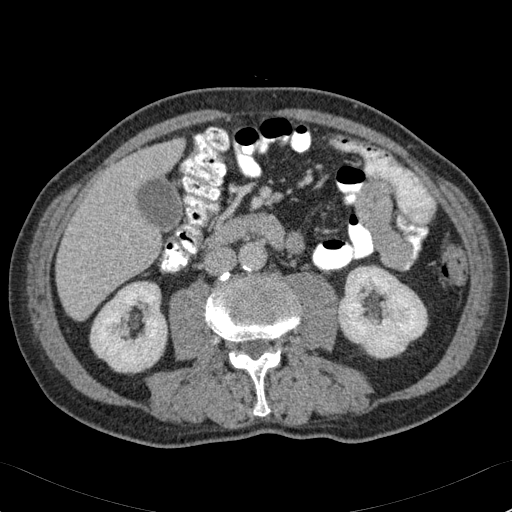 CT image.

2 kidney regions are bounded by (338,266,426,357), (91,282,166,371). The liver is bounded by (57,143,179,319).